CT; Slice 582/856

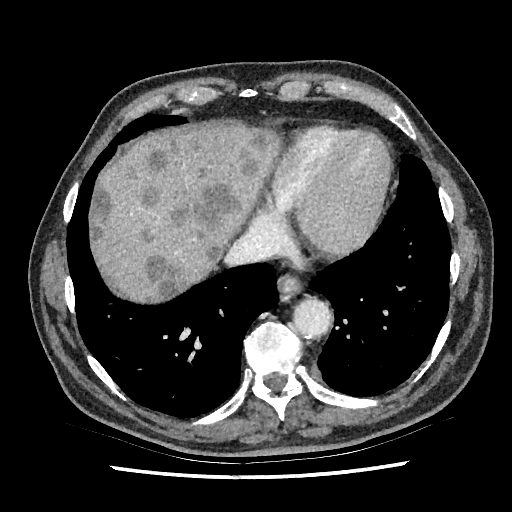

liver:
  - bbox(90, 123, 281, 301)
hepatic_lesion:
  - bbox(195, 229, 204, 239)
  - bbox(142, 230, 152, 243)
  - bbox(144, 255, 180, 299)
  - bbox(150, 149, 167, 171)
  - bbox(187, 135, 202, 151)
  - bbox(238, 146, 258, 176)
  - bbox(126, 165, 139, 179)
  - bbox(196, 167, 208, 178)
  - bbox(170, 182, 241, 230)
  - bbox(170, 140, 180, 154)
  - bbox(142, 184, 161, 207)
  - bbox(248, 129, 276, 149)
  - bbox(206, 246, 222, 265)
  - bbox(90, 179, 110, 241)